Slice index 342 | Computed tomography
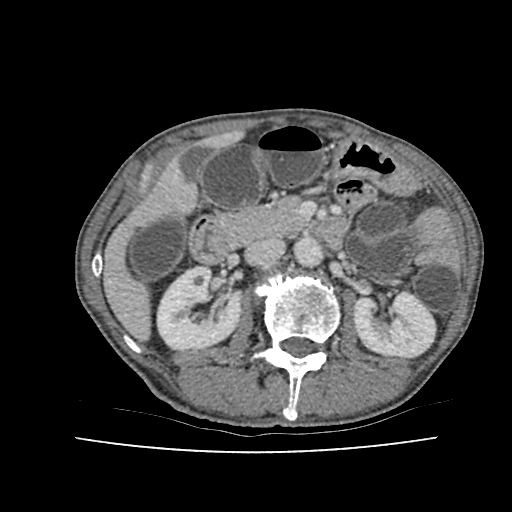 Liver — x1=103 y1=166 x2=190 y2=335.
Kidney — x1=355 y1=293 x2=434 y2=356, x1=157 y1=267 x2=240 y2=348.